MRI slice. Slice 9 of 28. Hippocampus.
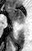
Segmented structures:
- anterior hippocampus: bbox=[6, 7, 24, 23]